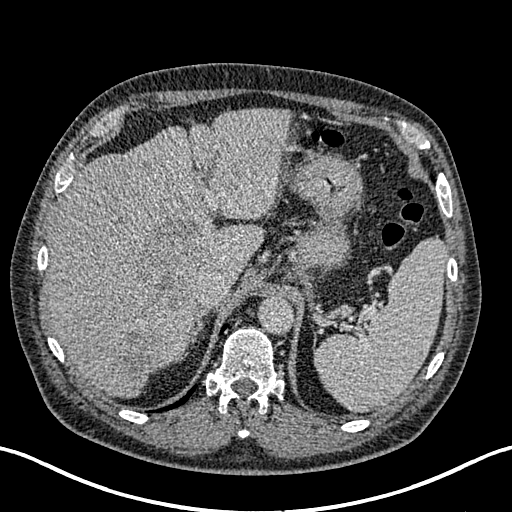 512x512. Computed tomography. Liver.
liver:
  - <box>47,109,291,397</box>
  - <box>186,272,206,286</box>
liver_lesion:
  - <box>197,189,205,202</box>
  - <box>226,150,265,185</box>
  - <box>120,330,162,382</box>
  - <box>134,217,213,312</box>